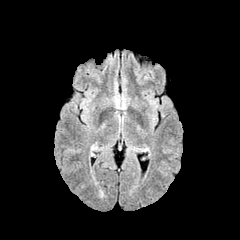
FLAIR MRI.
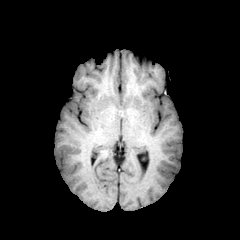
Same slice, T1-weighted MRI.
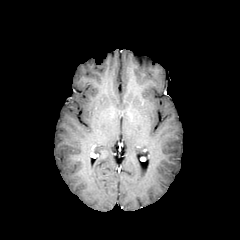
Same slice, post-contrast T1-weighted MR.
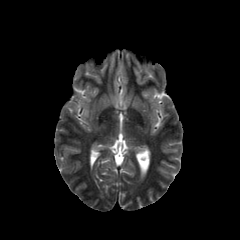
Same slice, T2-weighted magnetic resonance.
Image size 240x240
Segmented structures:
• edema: l=113, t=94, r=127, b=109